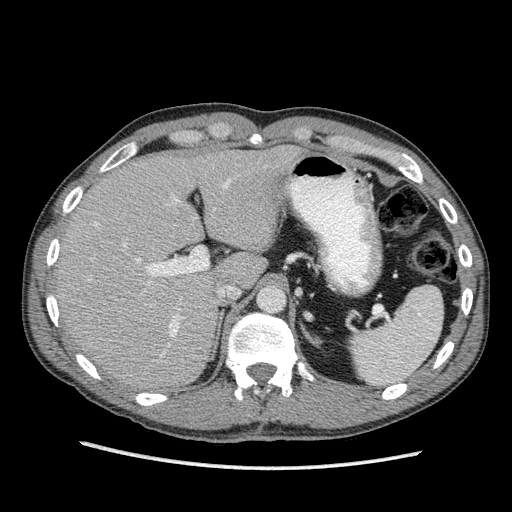 CT image
The liver lies within 52:144:309:393.